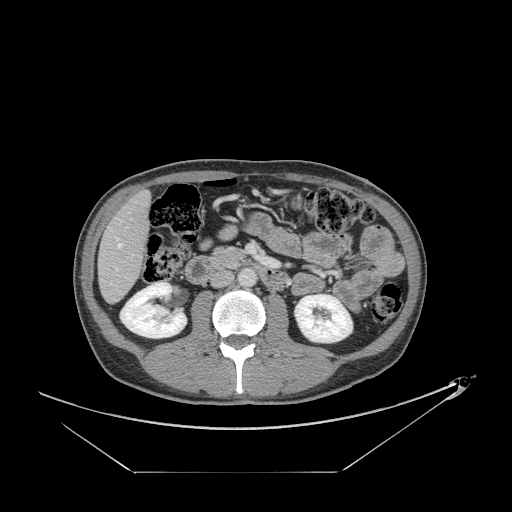

CT scan slice, Image size 512x512
The pancreas lies within bbox=[215, 247, 241, 262].